CT scan slice, Field of view 429x429 mm 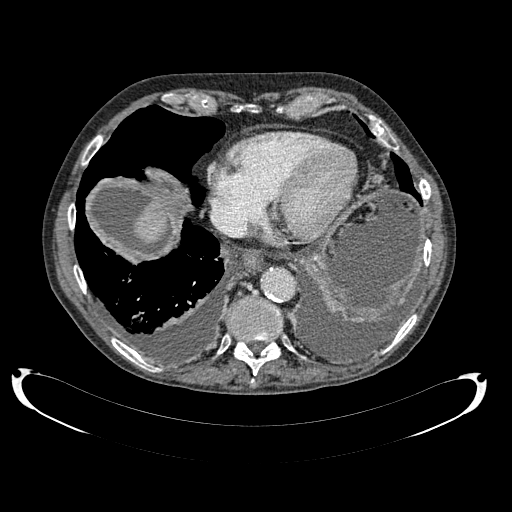 The liver is bounded by (left=133, top=196, right=168, bottom=241).